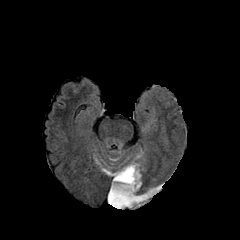
FLAIR MRI.
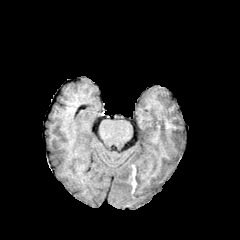
Same slice, T1-weighted MRI.
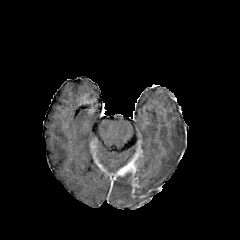
Post-contrast T1-weighted MR.
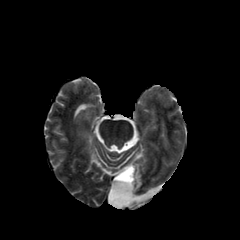
T2-weighted MR image of the same slice.
Head
The enhancing tumor is at <bbox>111, 159, 137, 180</bbox>. The edema is at <bbox>108, 169, 158, 208</bbox>. 2 non-enhancing tumor core regions appear at <bbox>138, 192, 149, 204</bbox>, <bbox>116, 168, 139, 196</bbox>.